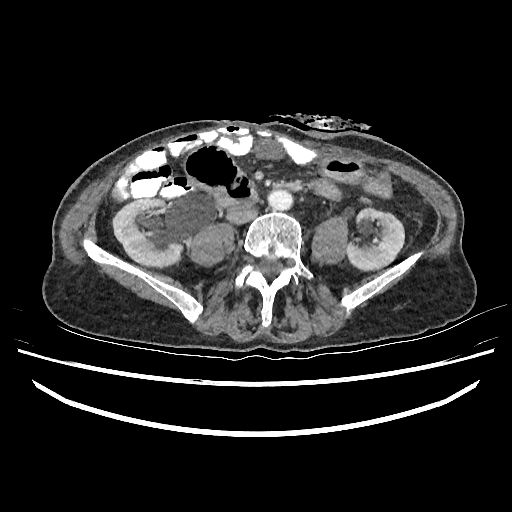 512x512. CT scan slice. kidney: {"x1": 113, "y1": 198, "x2": 181, "y2": 266}, {"x1": 347, "y1": 209, "x2": 404, "y2": 269}